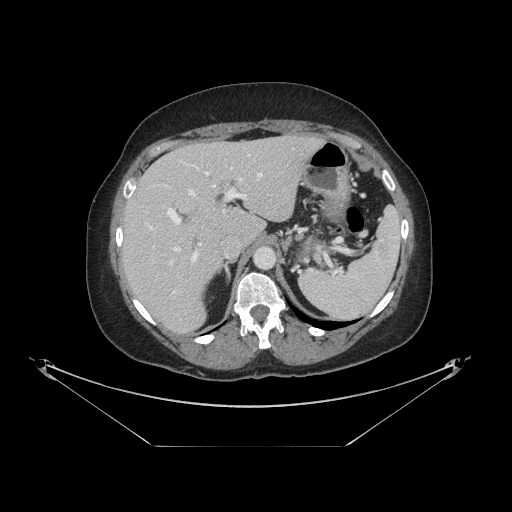
CT slice
Pancreas: bounding box (305, 235, 320, 253).